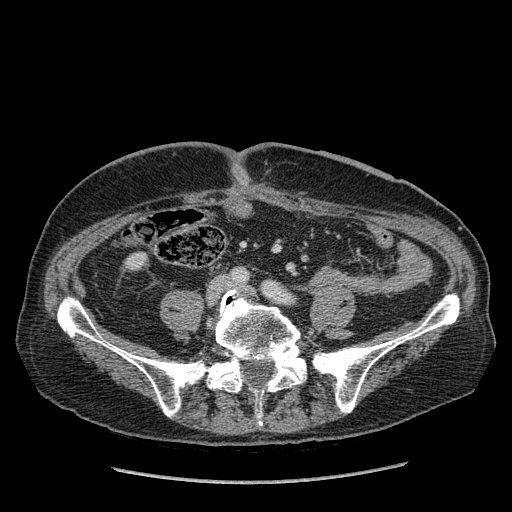

Computed tomography

The kidney lies within (125,253,146,269).